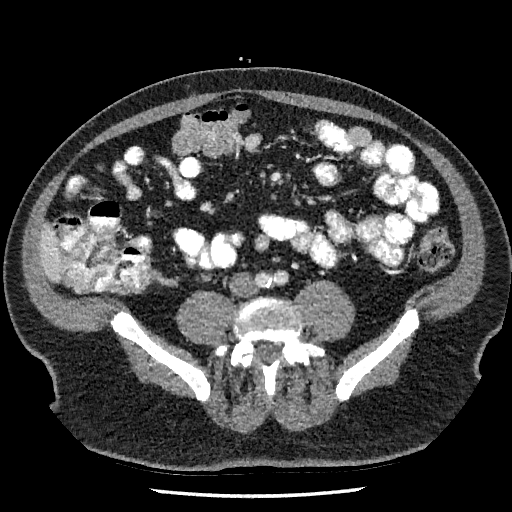 CT scan slice
Liver = 40, 225, 63, 282.